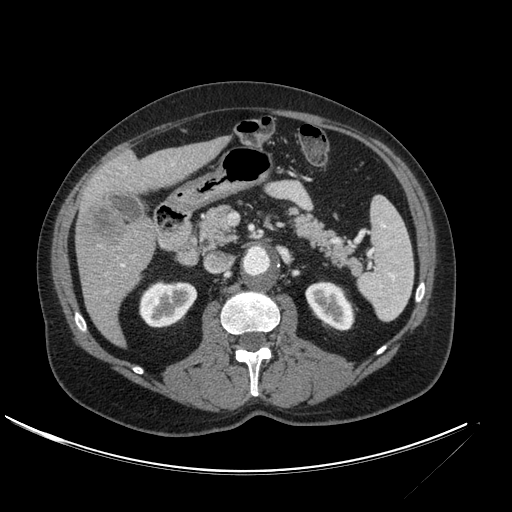

Abdomen | 512x512 | CT
Segmented structures:
- kidney: (left=306, top=283, right=352, bottom=329), (left=140, top=283, right=196, bottom=326)
- liver lesion: (left=77, top=189, right=127, bottom=249)
- liver: (left=76, top=218, right=156, bottom=347), (left=80, top=135, right=229, bottom=212)